Slice index 59, Head
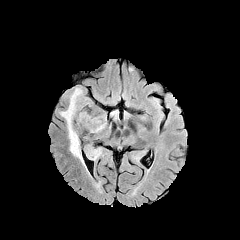
FLAIR MR image.
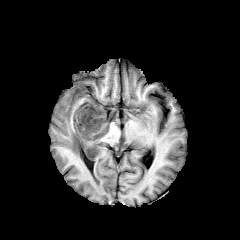
T1-weighted MR.
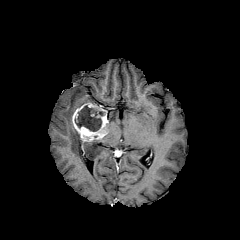
Same slice, post-contrast T1-weighted MR image.
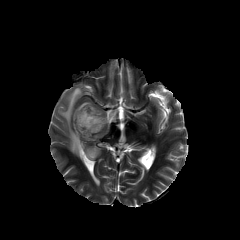
T2-weighted MR image.
edema:
  - <bbox>110, 110, 118, 120</bbox>
  - <bbox>58, 87, 84, 163</bbox>
  - <bbox>85, 145, 103, 160</bbox>
non-enhancing_tumor_core:
  - <bbox>75, 105, 104, 131</bbox>
enhancing_tumor:
  - <bbox>72, 102, 110, 141</bbox>